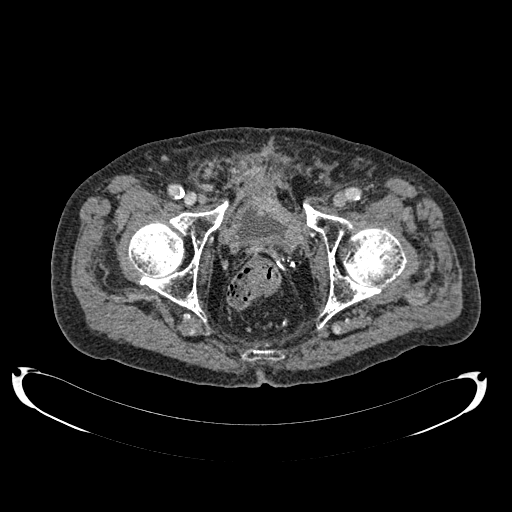
Pelvis; CT; 512x512
urinary bladder: [x1=238, y1=210, x2=286, y2=239]